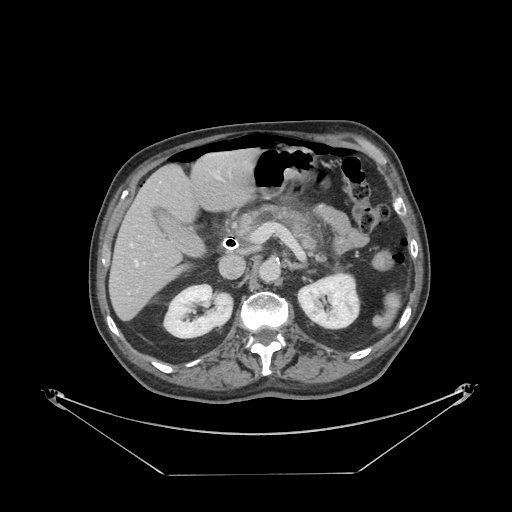
CT slice

pancreas:
  - 238:206:325:261